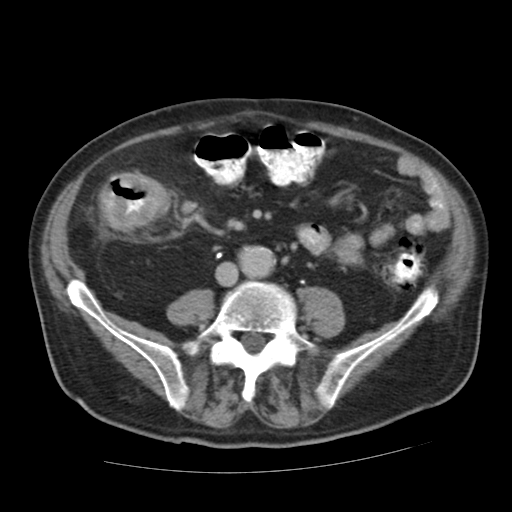 Computed tomography.

Colon tumor = bbox=[98, 174, 167, 231].